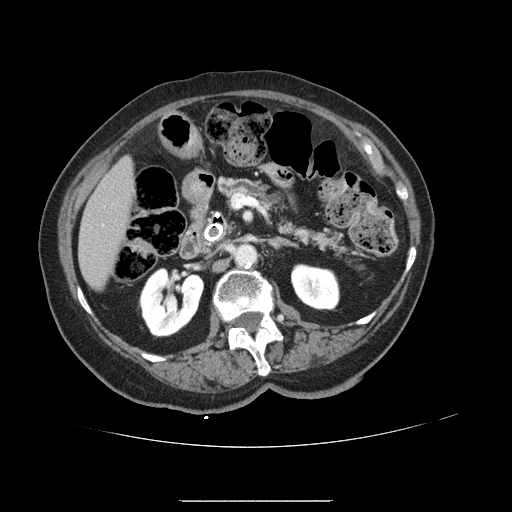 CT slice
Pancreas — 217:177:354:257.